Slice 109 of 155. Head.
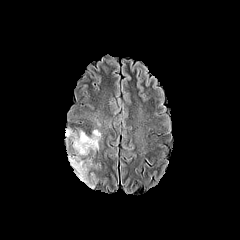
FLAIR MR image.
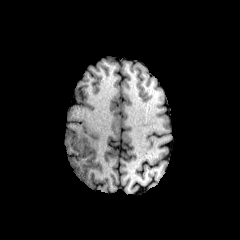
Same slice, T1-weighted MR.
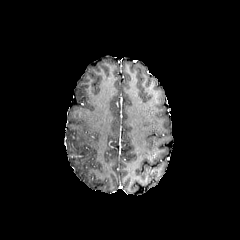
Same slice, post-contrast T1-weighted magnetic resonance.
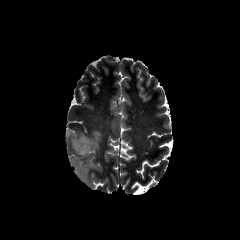
T2-weighted magnetic resonance.
edema: (65,130,101,182)